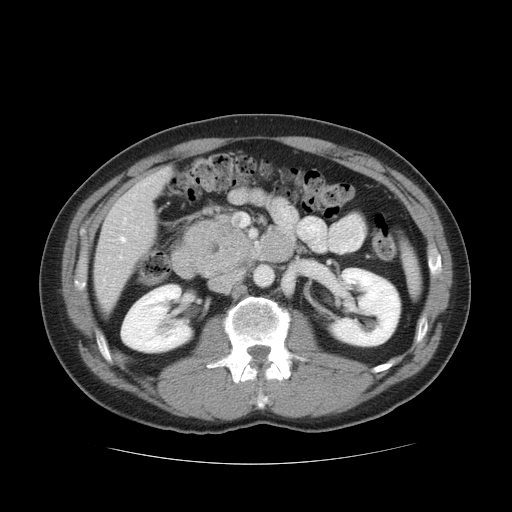
CT slice, Image size 512x512
The pancreatic tumor is bounded by 185:220:251:277. 2 pancreas regions are bounded by 183:236:192:263, 211:217:234:226.